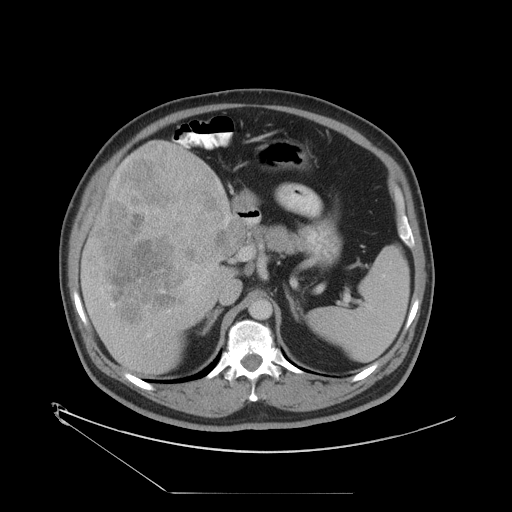 Abdomen | CT
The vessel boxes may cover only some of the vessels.
Annotated regions:
• hepatic vessel: (x1=147, y1=334, x2=150, y2=336), (x1=111, y1=327, x2=114, y2=331), (x1=118, y1=322, x2=119, y2=324), (x1=217, y1=181, x2=222, y2=191), (x1=98, y1=288, x2=105, y2=299), (x1=197, y1=287, x2=201, y2=290), (x1=201, y1=297, x2=205, y2=299), (x1=204, y1=277, x2=209, y2=282), (x1=223, y1=201, x2=227, y2=208), (x1=125, y1=328, x2=129, y2=333), (x1=189, y1=293, x2=192, y2=300), (x1=139, y1=326, x2=141, y2=328)
• liver tumor: (x1=91, y1=143, x2=245, y2=325)